Field of view 35 mm wide, 1.00 mm slice spacing; Hippocampus; MR image; Image size 35x53

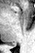 Annotated regions:
- posterior hippocampus: (left=8, top=44, right=16, bottom=45)